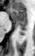
Magnetic resonance
Anterior hippocampus at 10 8 27 23.
Posterior hippocampus at 18 24 27 35.